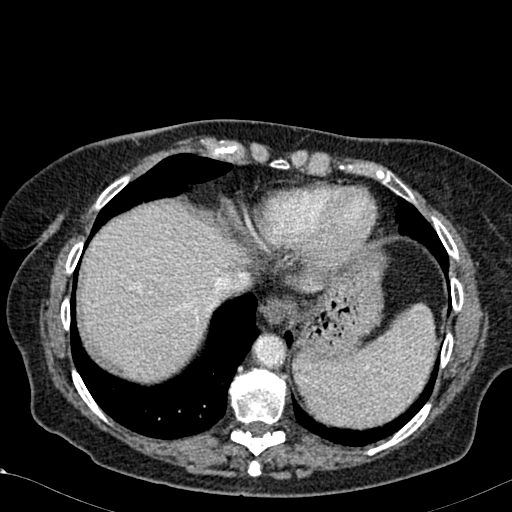

512x512 | Computed tomography | Liver
liver: (left=82, top=204, right=244, bottom=377), (left=300, top=278, right=321, bottom=290)